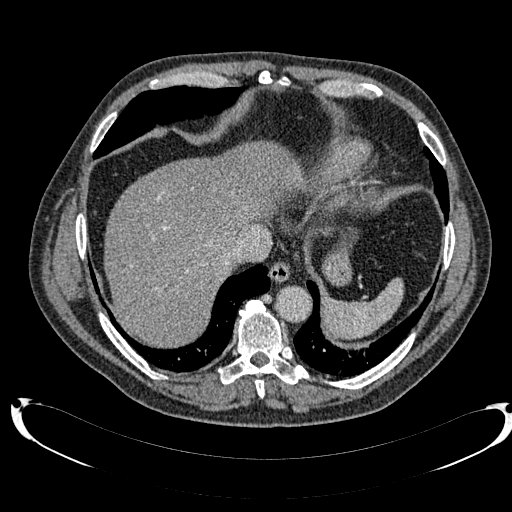 Liver | CT scan slice | Image size 512x512
The focal liver lesion is located at bbox(165, 156, 227, 210). The liver is bounded by bbox(104, 141, 299, 346).